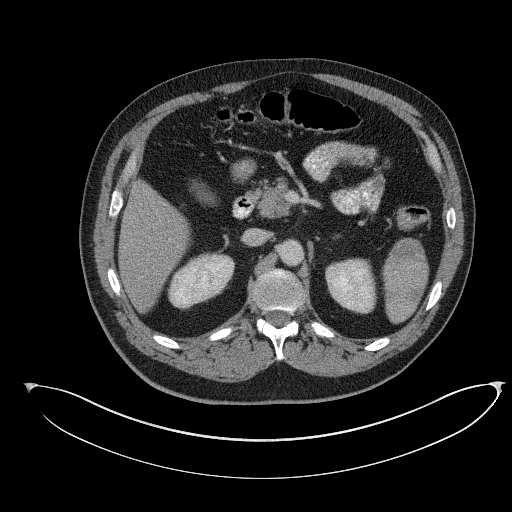 Image size 512x512; CT scan slice

The pancreas appears at box=[258, 179, 287, 217].